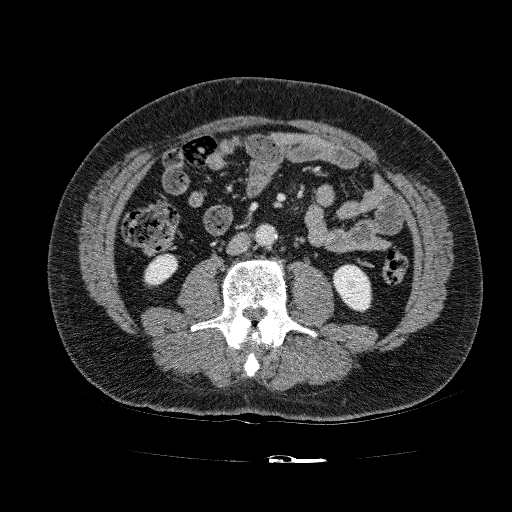
CT slice

2 kidney regions are bounded by l=145, t=254, r=177, b=284; l=334, t=265, r=370, b=310.